Image width 472 mm; Image size 512x512; Abdomen; CT scan slice

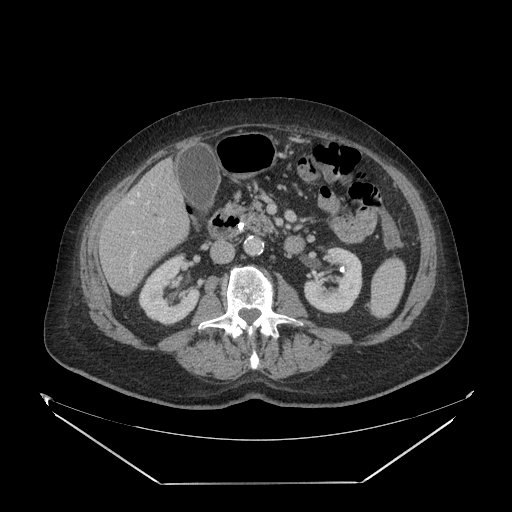 Pancreas — region(242, 200, 275, 236).